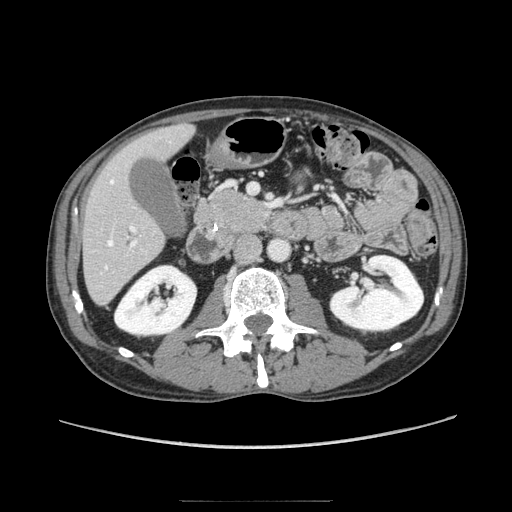 CT scan slice

The pancreas appears at box(196, 189, 266, 236).